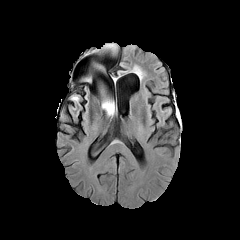
FLAIR magnetic resonance.
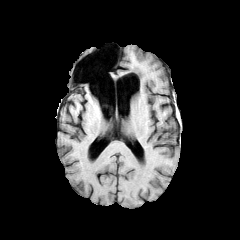
T1-weighted MR.
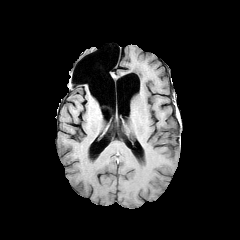
Same slice, post-contrast T1-weighted MR.
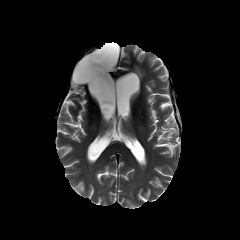
T2-weighted MR.
non-enhancing_tumor_core:
  - left=102, top=92, right=111, bottom=111
edema:
  - left=104, top=44, right=117, bottom=50
  - left=104, top=98, right=115, bottom=118